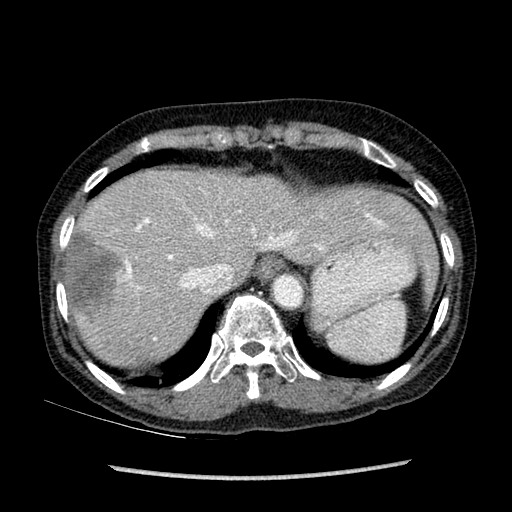
Liver; CT image
The liver is bounded by rect(70, 166, 438, 366). The focal liver lesion is located at rect(64, 229, 127, 316).